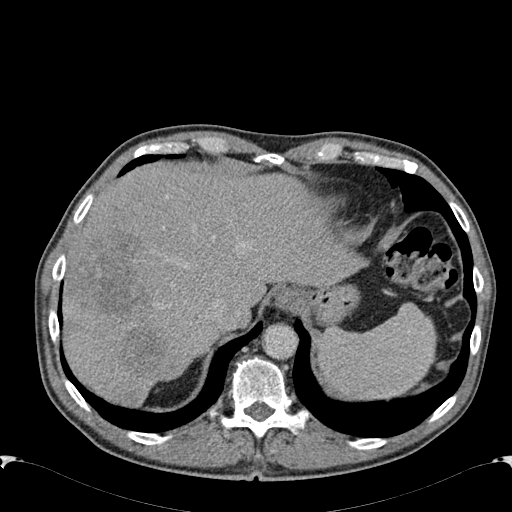
Computed tomography; 512x512 px
The liver lies within l=62, t=165, r=369, b=404. 2 liver lesion regions appear at l=66, t=233, r=148, b=320; l=119, t=327, r=165, b=374.